CT scan slice. Slice 136/251. Lung. Image size 512x512. Field of view 466x466 mm. 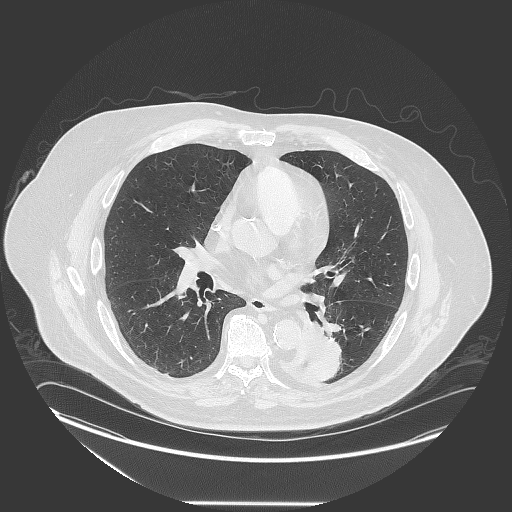 {
  "lung_tumor": [
    "rect(292, 307, 343, 381)"
  ]
}